Image size 512x512. CT slice.
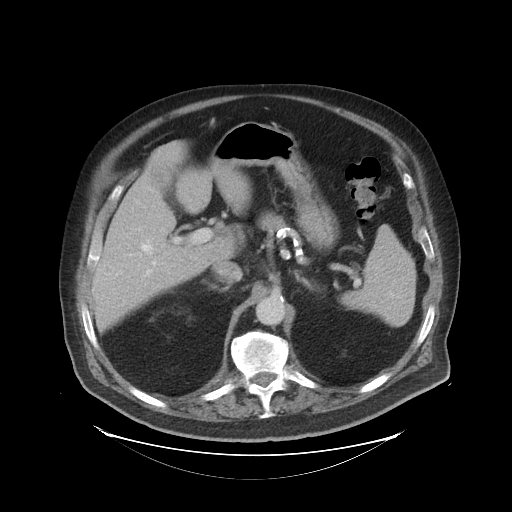 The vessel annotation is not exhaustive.
<segmentation>
  <hepatic_vessel>x1=153, y1=261, x2=155, y2=264; x1=141, y1=244, x2=150, y2=253; x1=139, y1=253, x2=140, y2=255</hepatic_vessel>
</segmentation>